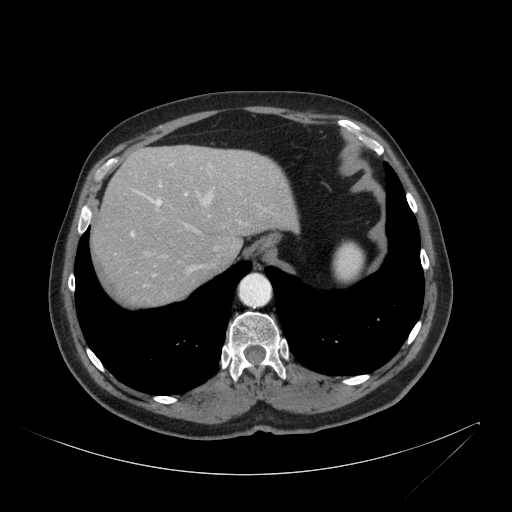
CT slice. liver:
  - region(93, 146, 298, 304)